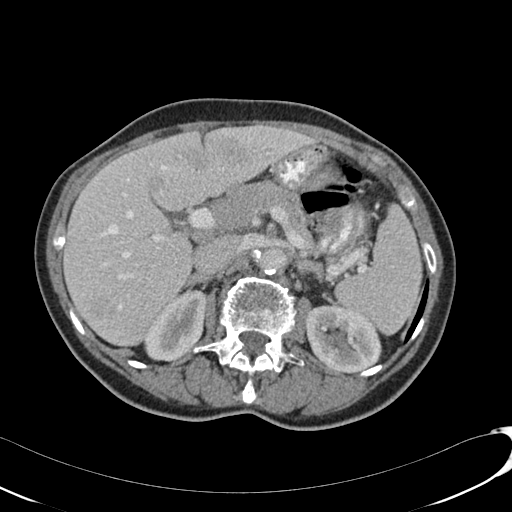 Image size 512x512 | Abdomen | CT slice
Kidney: (147, 291, 206, 360), (306, 306, 380, 372).
Liver: (64, 126, 317, 344).
Hepatic lesion: (216, 139, 253, 166), (66, 236, 72, 246), (150, 175, 162, 190), (95, 302, 106, 318), (190, 150, 207, 170).